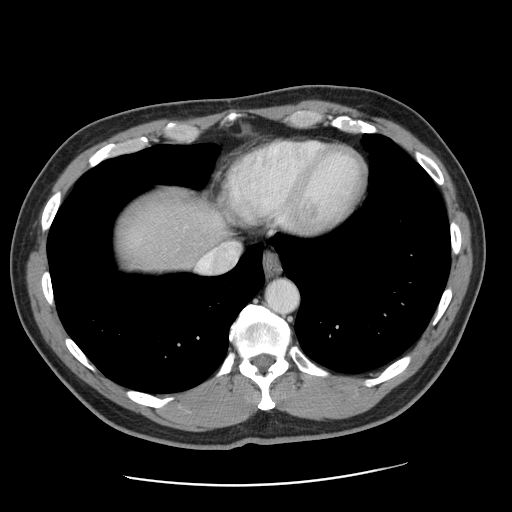

CT slice | Abdomen | 512x512 px

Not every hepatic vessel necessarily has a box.
Annotated regions:
- hepatic vessel: region(199, 243, 239, 272)